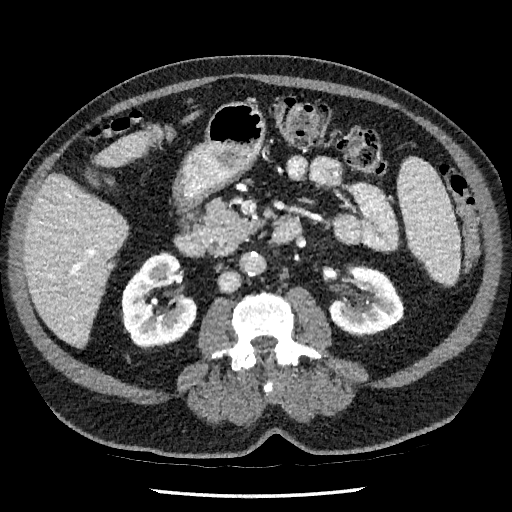

CT slice
Liver: bounding box bbox(24, 175, 127, 347); bbox(95, 133, 146, 167).
Kidney: bounding box bbox(122, 253, 195, 345); bbox(330, 267, 402, 333).